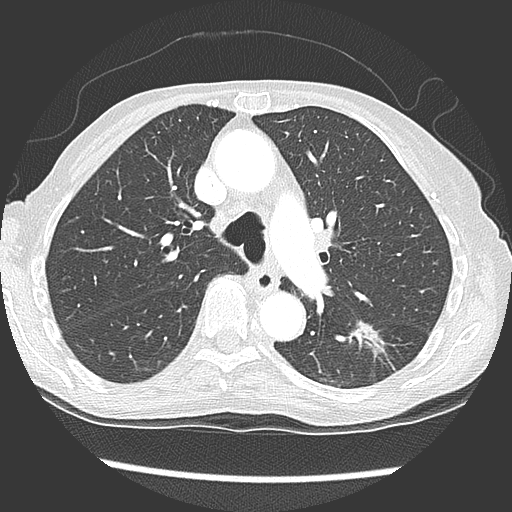 512x512 px. Chest. CT. {
  "lung_tumor": [
    "x1=346 y1=319 x2=386 y2=357"
  ]
}